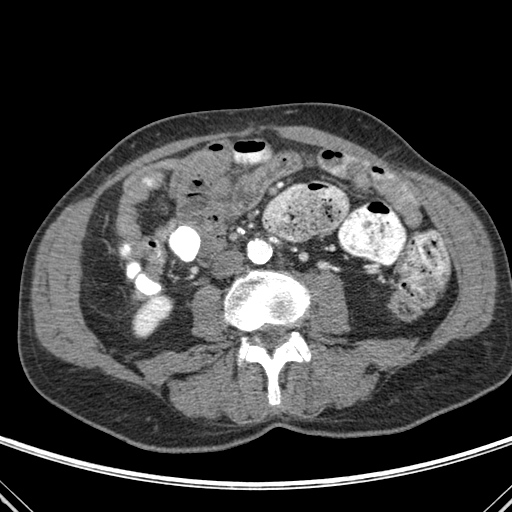 512x512 px, CT

Bone = <box>224,271,309,331</box>, <box>238,332,310,405</box>.
Kidney = <box>135,295,171,335</box>.